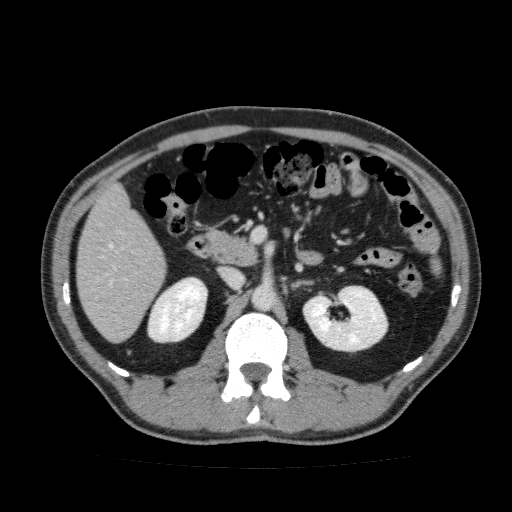
Liver. CT image.

Kidney = box(148, 278, 206, 341); box(304, 286, 387, 350).
Liver = box(76, 182, 166, 341).